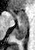

MRI
- anterior hippocampus: x1=8, y1=9, x2=27, y2=20
- posterior hippocampus: x1=13, y1=21, x2=27, y2=39